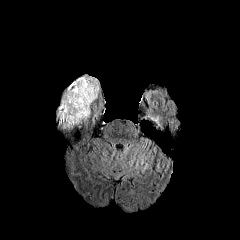
FLAIR magnetic resonance.
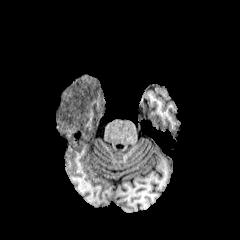
T1-weighted MRI.
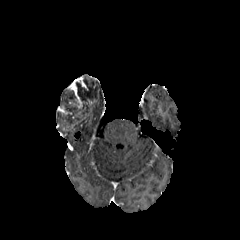
Post-contrast T1-weighted magnetic resonance.
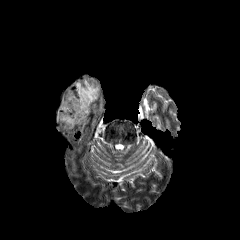
Same slice, T2-weighted MRI.
Image size 240x240
enhancing tumor: 57,106,68,116; 67,75,87,108 | non-enhancing tumor core: 56,74,102,132